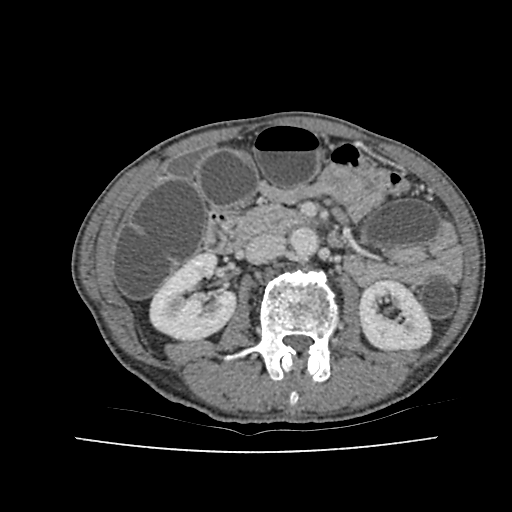
512x512. Abdomen. CT slice.

kidney: [360, 281, 430, 349], [151, 254, 235, 339]